CT image. 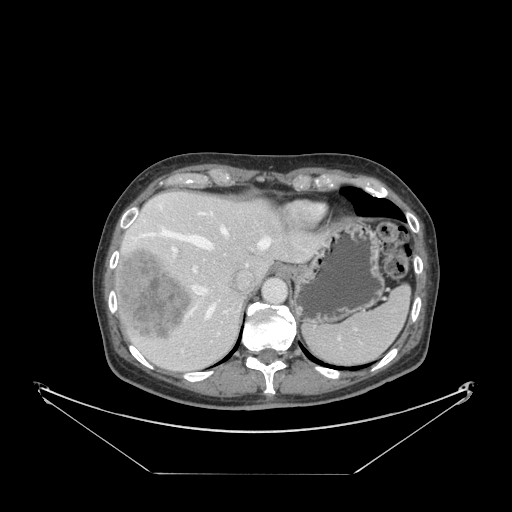
* spleen: {"x1": 303, "y1": 285, "x2": 410, "y2": 366}